512x512 px | Image width 341 mm | Computed tomography 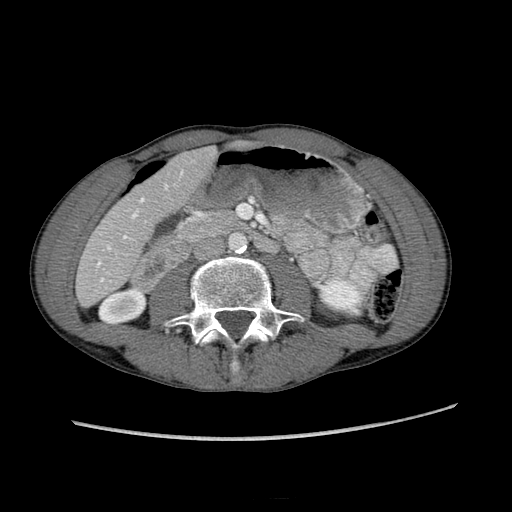
Kidney: bbox(318, 277, 361, 312); bbox(99, 289, 144, 322).
Liver: bbox(79, 146, 213, 298).